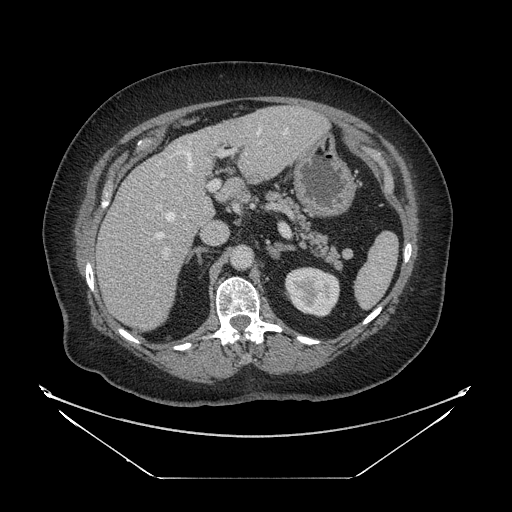 CT scan slice.

Pancreas: bounding box rect(267, 191, 342, 271).